320x320 px; MRI slice 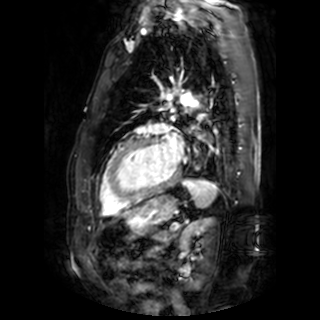 Left atrium: bounding box (x1=165, y1=139, x2=182, y2=163).